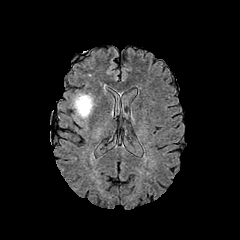
FLAIR MR image.
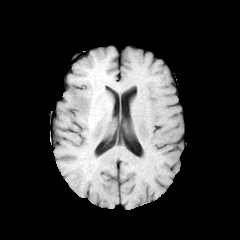
T1-weighted MR.
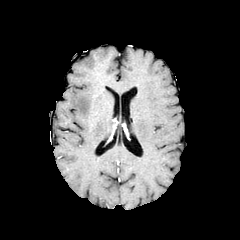
Post-contrast T1-weighted MR.
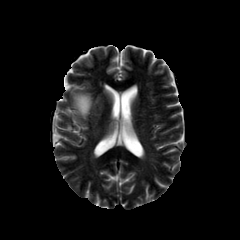
T2-weighted magnetic resonance.
The edema is at [73, 93, 92, 118].